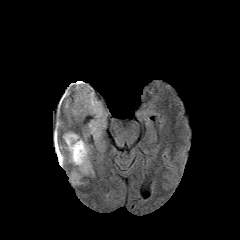
FLAIR magnetic resonance.
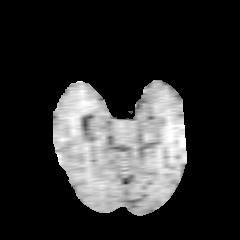
T1-weighted MRI of the same slice.
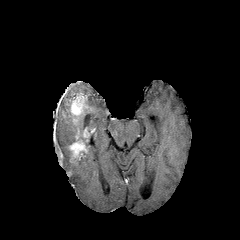
Post-contrast T1-weighted MR of the same slice.
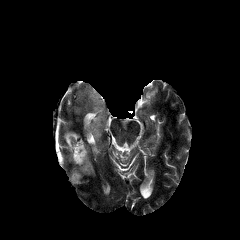
Same slice, T2-weighted MR image.
Head
<segmentation>
  <non-enhancing_tumor_core>bbox(70, 154, 82, 163)</non-enhancing_tumor_core>
  <edema>bbox(69, 170, 82, 181); bbox(54, 130, 94, 175); bbox(86, 122, 100, 139); bbox(94, 102, 102, 117)</edema>
  <enhancing_tumor>bbox(69, 136, 86, 159); bbox(56, 144, 63, 159)</enhancing_tumor>
</segmentation>